FLAIR magnetic resonance.
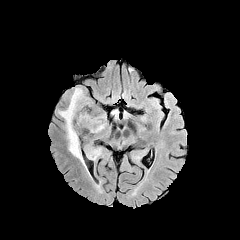
T1-weighted MRI.
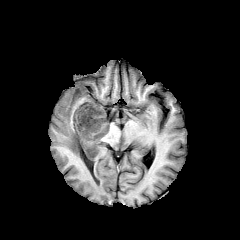
Post-contrast T1-weighted MRI.
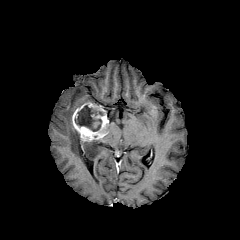
T2-weighted MRI.
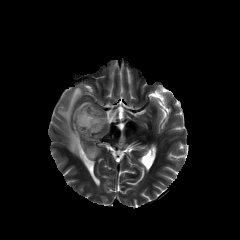
Brain
Edema = [57, 87, 86, 167], [84, 147, 102, 160].
Non-enhancing tumor core = [75, 105, 103, 131].
Enhancing tumor = [72, 102, 108, 140].